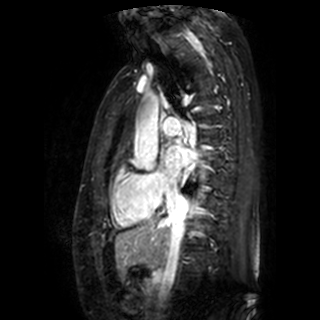
MRI slice. Cardiac.

Left atrium: bounding box 164:145:194:178.